Image width 240 mm | 240x240 | Head
FLAIR magnetic resonance.
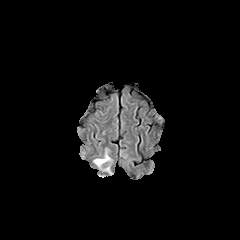
T1-weighted magnetic resonance.
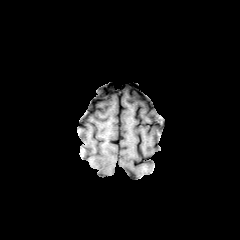
Post-contrast T1-weighted MRI.
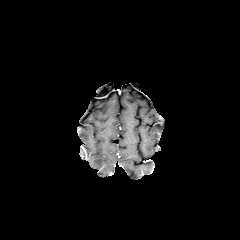
T2-weighted MRI.
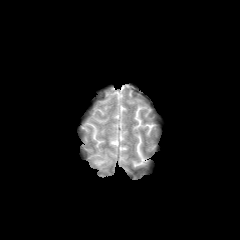
Findings:
• edema: (94, 154, 110, 169)